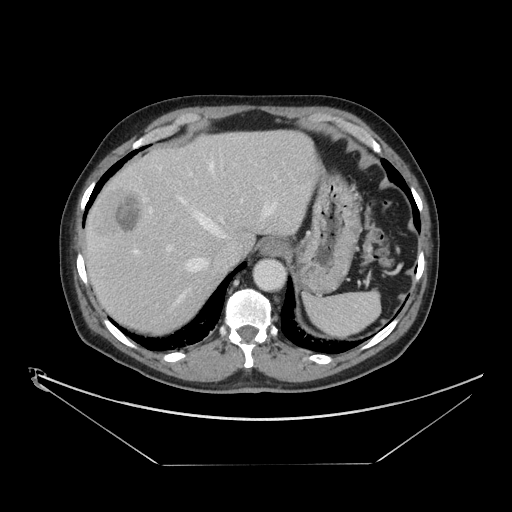 Liver, CT slice
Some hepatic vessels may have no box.
liver tumor: <bbox>92, 188, 146, 240</bbox> | hepatic vessel: <bbox>210, 162, 213, 173</bbox>, <bbox>178, 197, 184, 202</bbox>, <bbox>241, 199, 242, 201</bbox>, <bbox>189, 173, 191, 175</bbox>, <bbox>149, 207, 152, 212</bbox>, <bbox>220, 218, 223, 222</bbox>, <bbox>263, 204, 274, 216</bbox>, <bbox>196, 213, 226, 237</bbox>, <bbox>188, 258, 207, 270</bbox>, <bbox>178, 291, 186, 301</bbox>, <bbox>133, 250, 138, 253</bbox>, <bbox>143, 197, 148, 201</bbox>, <bbox>166, 246, 171, 250</bbox>